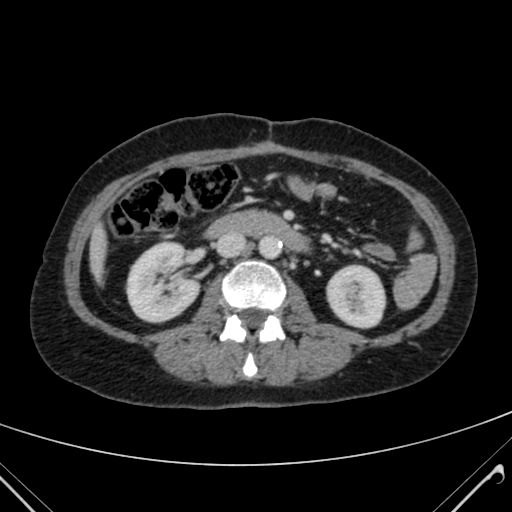

CT
Liver at bbox(92, 226, 107, 277).
Kidney at bbox(128, 243, 198, 321); bbox(328, 266, 384, 326).